Slice index 73, Computed tomography

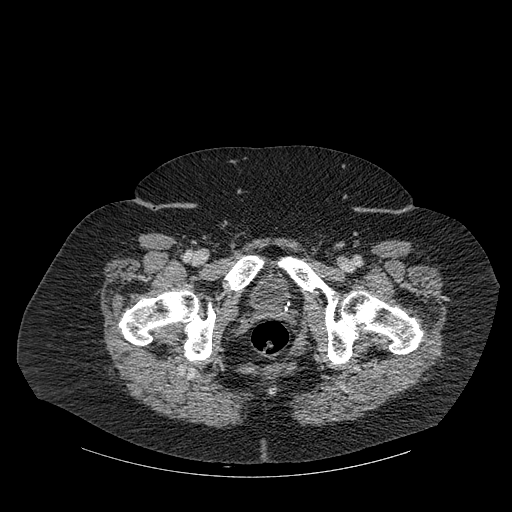
3 bone regions are located at box=[224, 256, 263, 290]; box=[119, 290, 215, 361]; box=[278, 257, 422, 364].